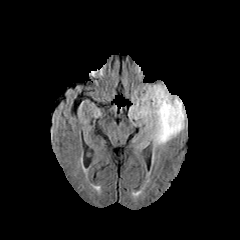
FLAIR MR image.
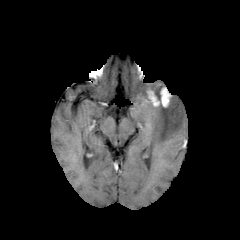
T1-weighted magnetic resonance.
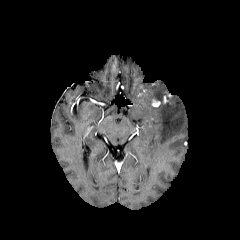
Post-contrast T1-weighted MR image.
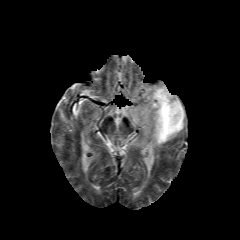
Same slice, T2-weighted MRI.
{"enhancing_tumor": ["[147,97,160,109]"], "edema": ["[129,84,186,150]"]}